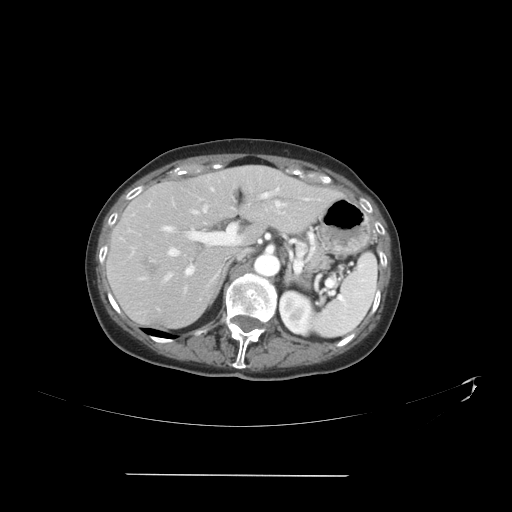
CT image, 512x512 px, Abdomen

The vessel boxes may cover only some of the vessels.
10 hepatic vessel regions are bounded by l=188, t=224, r=239, b=244; l=211, t=187, r=214, b=190; l=192, t=210, r=197, b=213; l=203, t=205, r=207, b=211; l=278, t=211, r=282, b=213; l=261, t=188, r=278, b=198; l=169, t=248, r=177, b=255; l=185, t=265, r=194, b=275; l=275, t=201, r=285, b=207; l=162, t=226, r=172, b=231. The liver tumor lies within l=140, t=255, r=160, b=277.